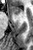 MRI slice | Hippocampus
Segmented structures:
- anterior hippocampus: 11, 6, 21, 14